Head | Slice index 64
FLAIR magnetic resonance.
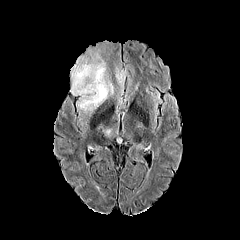
T1-weighted MR image.
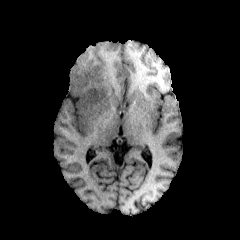
Post-contrast T1-weighted MR.
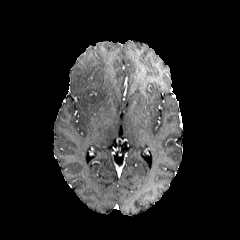
T2-weighted magnetic resonance.
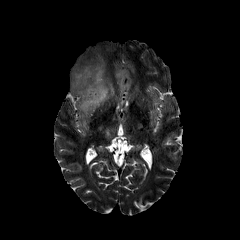
Edema = {"x1": 71, "y1": 61, "x2": 114, "y2": 113}, {"x1": 116, "y1": 66, "x2": 127, "y2": 93}.